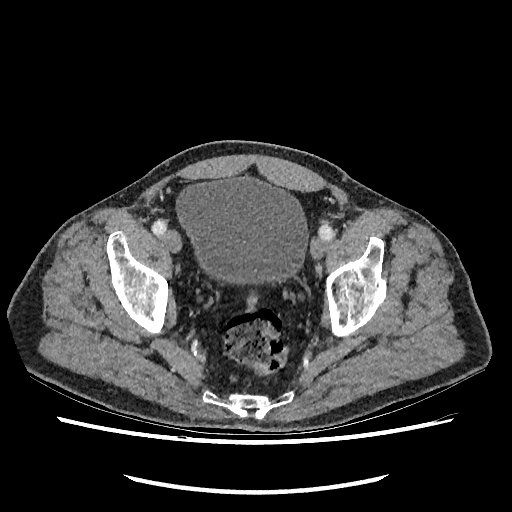
CT scan slice; Lower abdomen

Urinary bladder at (x1=177, y1=176, x2=308, y2=284).